CT, Slice 54 of 102
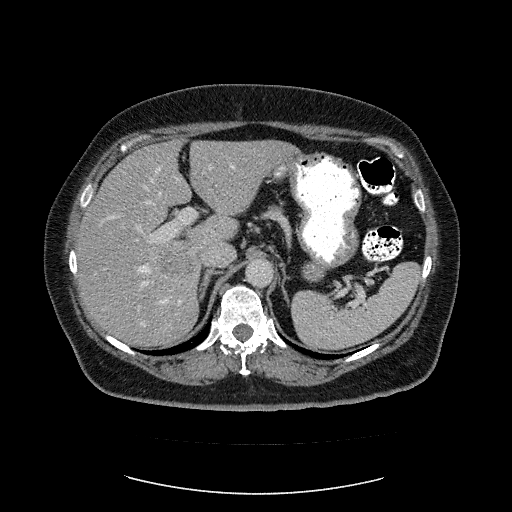
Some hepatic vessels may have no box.
The most prominent 15 hepatic vessel regions (of 18) appear at box=[176, 207, 198, 223]; box=[137, 225, 142, 232]; box=[141, 281, 147, 288]; box=[150, 177, 154, 181]; box=[140, 322, 145, 326]; box=[174, 177, 181, 180]; box=[139, 265, 150, 272]; box=[147, 201, 154, 204]; box=[231, 165, 234, 167]; box=[178, 300, 181, 304]; box=[160, 299, 167, 303]; box=[150, 224, 176, 242]; box=[107, 215, 113, 218]; box=[157, 166, 161, 172]; box=[209, 165, 211, 169]. The liver tumor lies within box=[159, 237, 206, 277].